CT slice

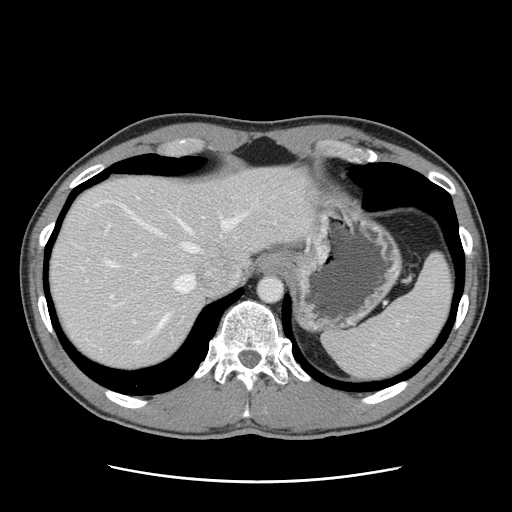
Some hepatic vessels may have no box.
{"hepatic_vessel": ["x1=117, y1=203, x2=160, y2=234", "x1=222, y1=212, x2=247, y2=227", "x1=137, y1=197, x2=138, y2=198", "x1=104, y1=224, x2=109, y2=233", "x1=111, y1=295, x2=113, y2=297", "x1=177, y1=219, x2=190, y2=232", "x1=170, y1=214, x2=175, y2=217", "x1=133, y1=253, x2=135, y2=255", "x1=155, y1=315, x2=167, y2=331", "x1=133, y1=320, x2=134, y2=322", "x1=182, y1=243, x2=198, y2=252", "x1=174, y1=274, x2=194, y2=292", "x1=105, y1=261, x2=114, y2=265", "x1=134, y1=341, x2=137, y2=343", "x1=80, y1=267, x2=82, y2=268"]}